Slice 29/155
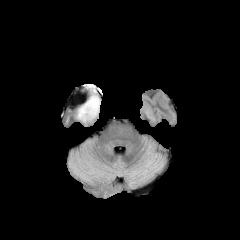
FLAIR MR image.
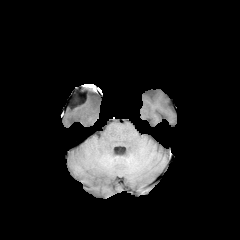
Same slice, T1-weighted MRI.
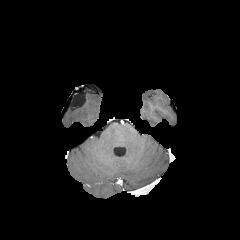
Post-contrast T1-weighted MRI of the same slice.
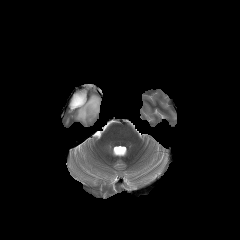
T2-weighted MR of the same slice.
Annotated regions:
- edema: {"x1": 76, "y1": 94, "x2": 100, "y2": 122}